Abdomen, Slice index 431, CT slice
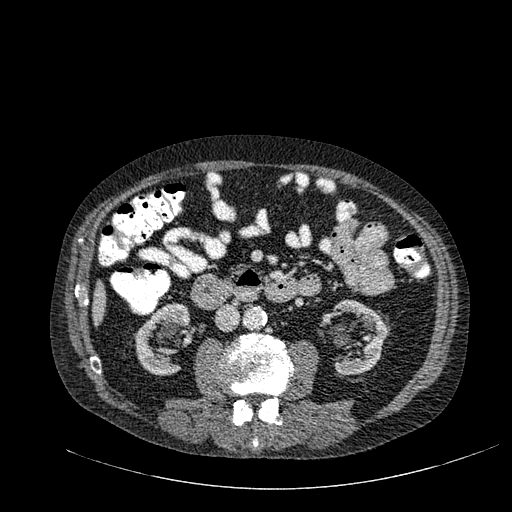 - liver: x1=93 y1=282 x2=104 y2=325
- kidney: x1=134 y1=302 x2=196 y2=375, x1=320 y1=301 x2=389 y2=376